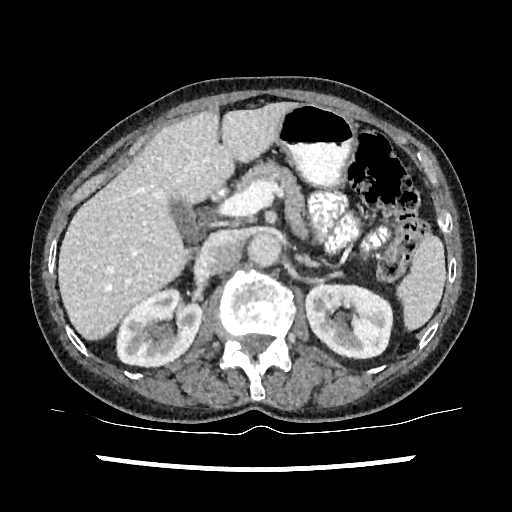
Abdomen; Computed tomography
{"kidney": ["box=[117, 292, 201, 367]", "box=[306, 286, 391, 357]"], "liver": ["box=[60, 103, 302, 339]"]}